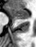 36x47 px; MR
posterior hippocampus: (12,17,28,19) | anterior hippocampus: (7,6,28,16)